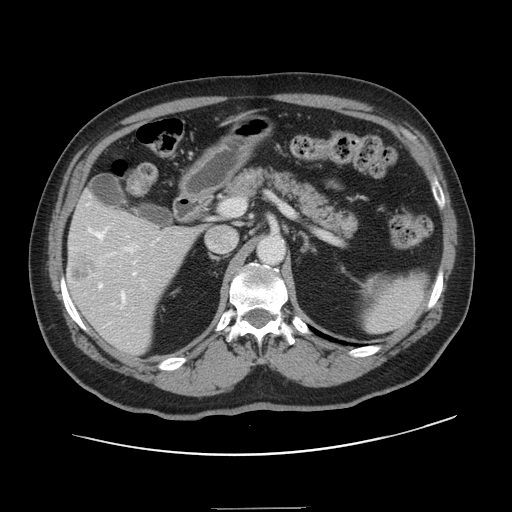

Liver; CT scan slice; 512x512 px
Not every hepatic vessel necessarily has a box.
Hepatic vessel: rect(125, 247, 134, 251); rect(106, 227, 107, 228); rect(108, 254, 112, 255); rect(99, 283, 101, 287); rect(87, 203, 89, 204); rect(88, 228, 92, 231); rect(133, 273, 135, 275); rect(93, 231, 104, 239); rect(121, 292, 124, 300).
Liver tumor: rect(73, 262, 93, 280).